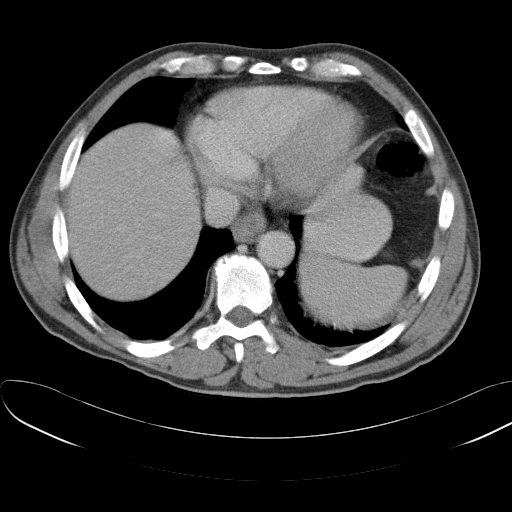
Image size 512x512. CT image. The spleen is bounded by {"x1": 299, "y1": 258, "x2": 406, "y2": 329}.